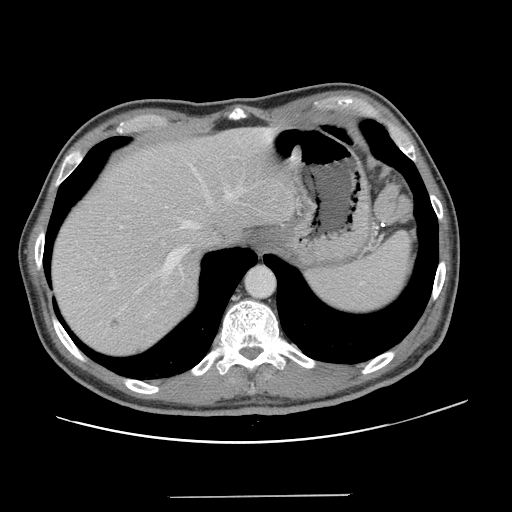 Liver; CT scan slice
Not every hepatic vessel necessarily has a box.
Segmented structures:
- hepatic vessel: (left=162, top=248, right=186, bottom=275), (left=120, top=226, right=122, bottom=227), (left=180, top=221, right=198, bottom=228), (left=135, top=290, right=139, bottom=294), (left=113, top=286, right=116, bottom=287), (left=111, top=270, right=114, bottom=275)